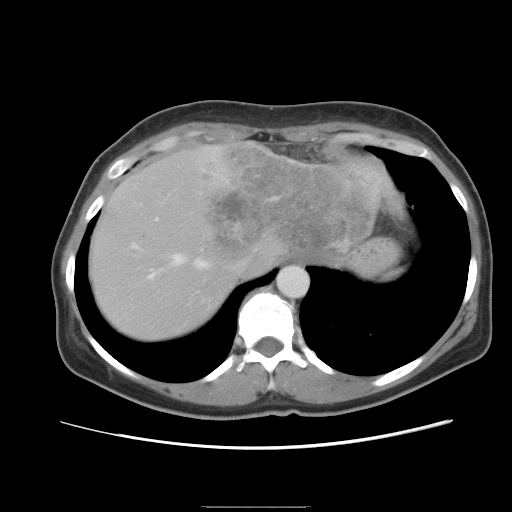

Liver | Computed tomography | Image size 512x512
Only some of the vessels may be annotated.
The liver tumor lies within x1=193 y1=144 x2=376 y2=269. 5 hepatic vessel regions appear at x1=171 y1=254 x2=182 y2=263, x1=132 y1=244 x2=137 y2=247, x1=195 y1=259 x2=205 y2=267, x1=237 y1=269 x2=240 y2=270, x1=148 y1=269 x2=155 y2=278.